Field of view 428x428 mm, Slice 117/156, CT image, Abdomen 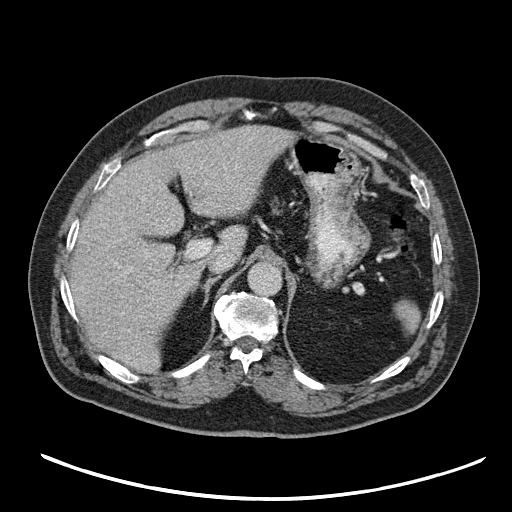

Spleen = x1=396 y1=301 x2=418 y2=329.